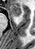 Hippocampus, MR

{
  "anterior_hippocampus": [
    "bbox(11, 5, 21, 16)"
  ]
}